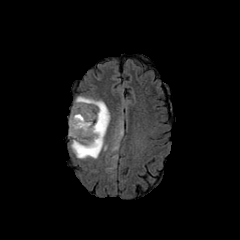
FLAIR MR image.
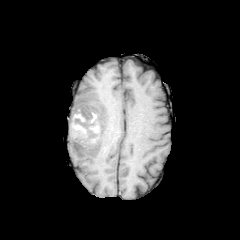
T1-weighted MR image.
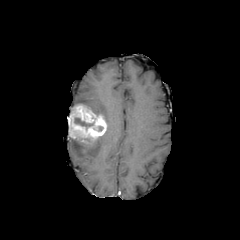
Same slice, post-contrast T1-weighted magnetic resonance.
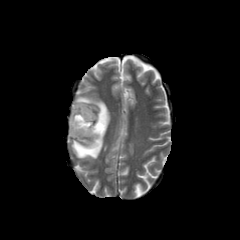
T2-weighted MRI.
Head | Image size 240x240
Edema: bbox(71, 131, 106, 159); bbox(75, 96, 110, 126).
Enhancing tumor: bbox(68, 104, 107, 143).
Non-enhancing tumor core: bbox(75, 117, 94, 126); bbox(88, 105, 98, 120).